Image width 437 mm, CT
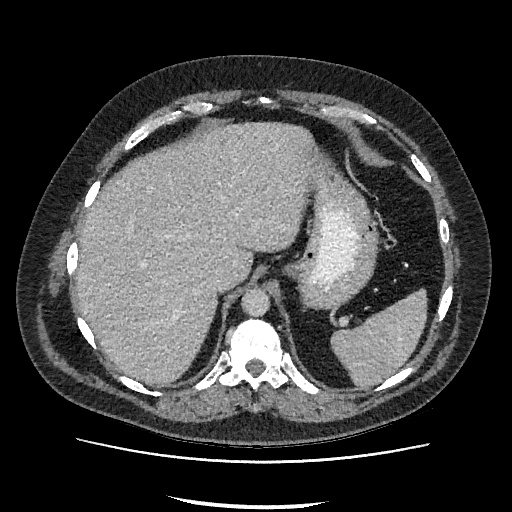 Liver: (77, 123, 312, 383).